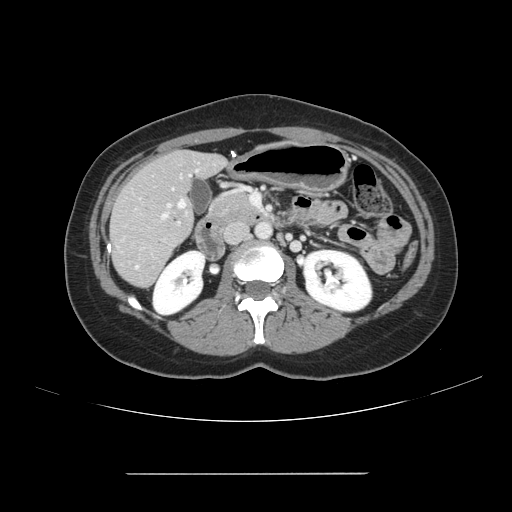
Liver, Computed tomography

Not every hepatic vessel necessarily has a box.
<segmentation>
  <hepatic_vessel>region(136, 266, 138, 268); region(162, 213, 167, 218); region(167, 204, 170, 206); region(178, 200, 184, 207)</hepatic_vessel>
</segmentation>